Head
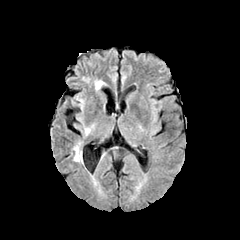
FLAIR MRI.
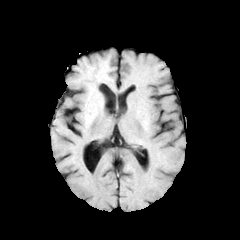
T1-weighted magnetic resonance.
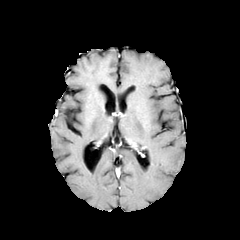
Post-contrast T1-weighted MR.
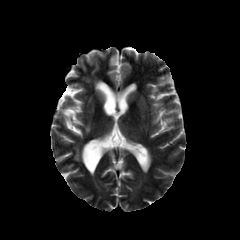
Same slice, T2-weighted MR image.
Edema: bounding box <box>76,97,84,108</box>, <box>73,145,82,161</box>, <box>94,79,105,91</box>.